Field of view 700x700 mm; CT scan slice 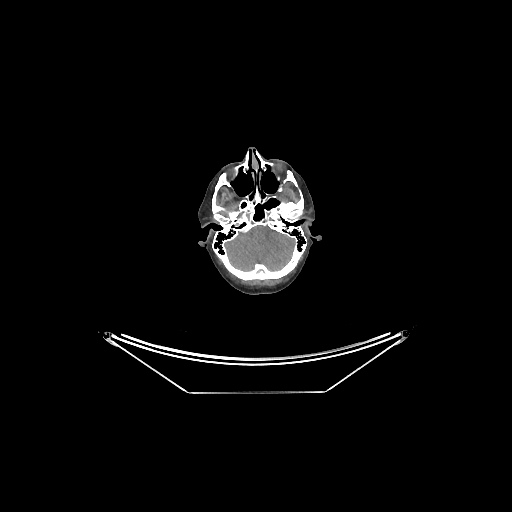
brain: <bbox>224, 225, 296, 271</bbox>